CT image. 512x512 px.
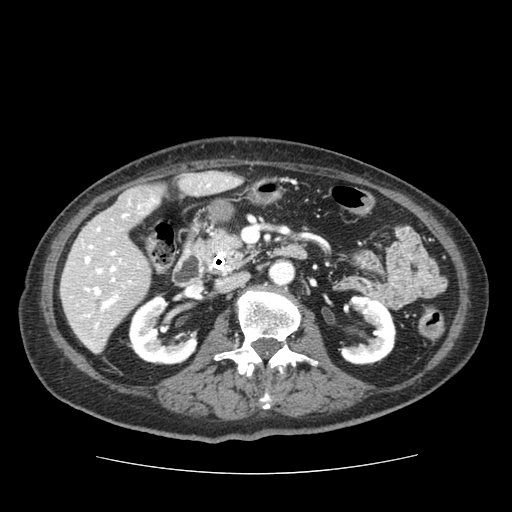
Pancreas: [195, 231, 252, 271].